Liver. Image width 472 mm. Computed tomography. 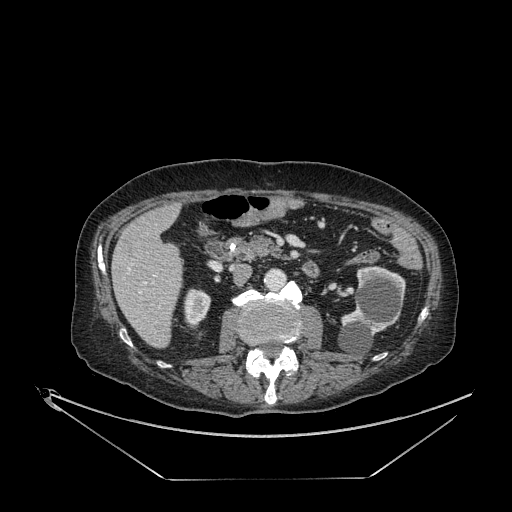
Focal liver lesion = region(124, 238, 133, 255).
Kidney = region(357, 266, 405, 298); region(185, 290, 210, 324); region(338, 288, 353, 296); region(341, 305, 398, 334).
Liver = region(112, 205, 182, 348).